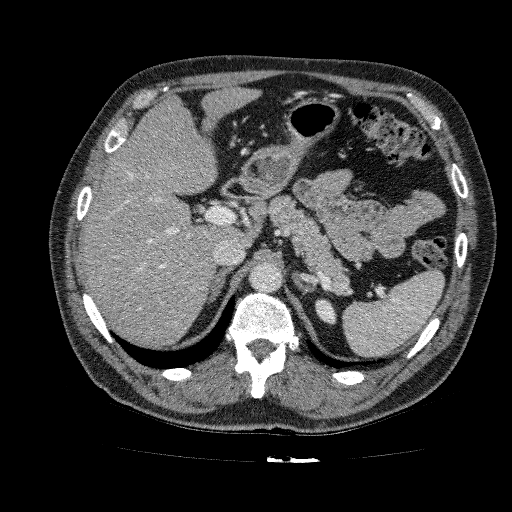
CT image | Liver
Segmented structures:
* kidney: [316,300,334,323]
* liver: [81,87,260,347]